Slice index 261. Abdomen. CT scan slice. 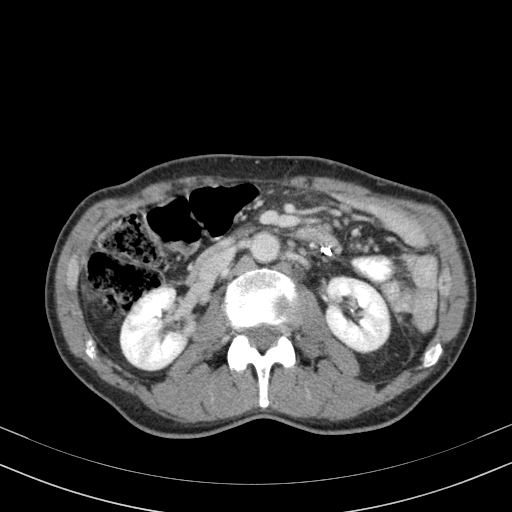

{
  "kidney": [
    "(121,288,185,369)",
    "(327,278,388,350)"
  ]
}